CT image | Image size 512x512
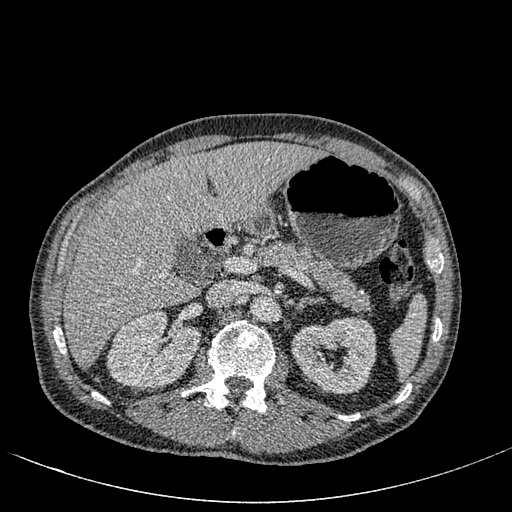
* liver: x1=64 y1=142 x2=324 y2=369
* kidney: x1=107 y1=311 x2=200 y2=387, x1=292 y1=317 x2=375 y2=393